FLAIR MRI.
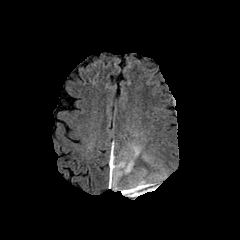
T1-weighted MR.
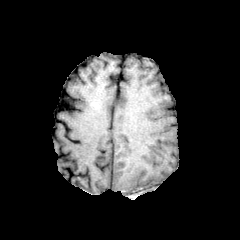
Post-contrast T1-weighted MRI.
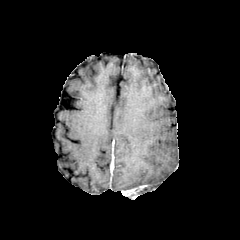
T2-weighted MR image.
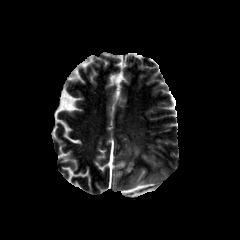
Edema: (left=118, top=173, right=155, bottom=196), (left=109, top=160, right=133, bottom=188).
Enhancing tumor: (left=122, top=185, right=146, bottom=195).